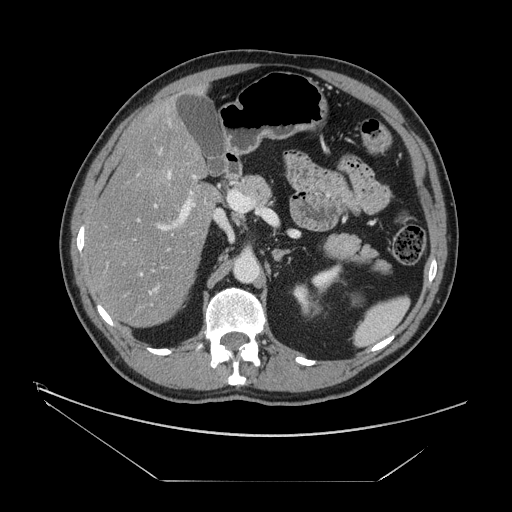

Image size 512x512; CT image

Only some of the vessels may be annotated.
4 hepatic vessel regions are located at (159,226,167,229), (153,289,155,290), (178,201,194,222), (168,172,170,177).